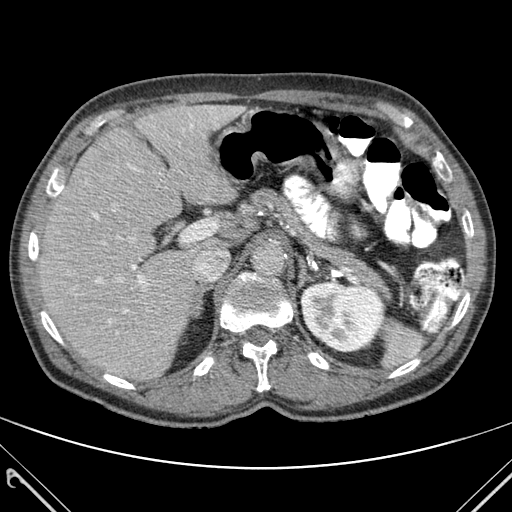 Image size 512x512, CT image
Liver at (202, 238, 224, 250), (40, 105, 246, 383), (221, 221, 235, 237).
Bone at (453, 293, 469, 325), (104, 374, 133, 388), (390, 359, 419, 377), (29, 232, 38, 259), (243, 340, 276, 391), (308, 353, 328, 368), (41, 312, 62, 343), (434, 152, 450, 179), (221, 274, 292, 331), (47, 169, 63, 198), (462, 211, 473, 235), (194, 357, 213, 375).
Kidney at (302, 283, 382, 350).